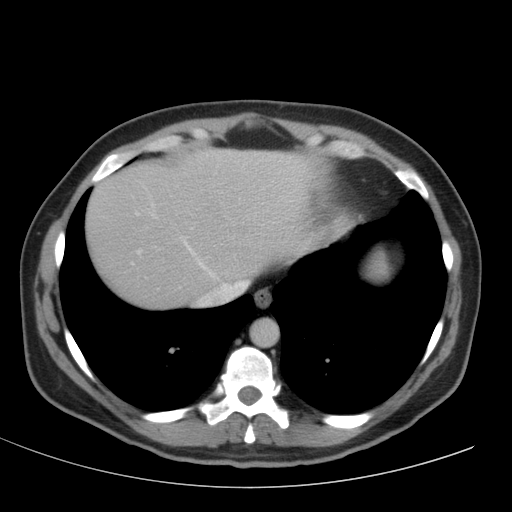
512x512 px; Computed tomography
2 liver regions are bounded by region(86, 149, 325, 307); region(330, 216, 346, 237).